Slice 271 of 461; Field of view 432 mm wide, 1.50 mm slice spacing; CT

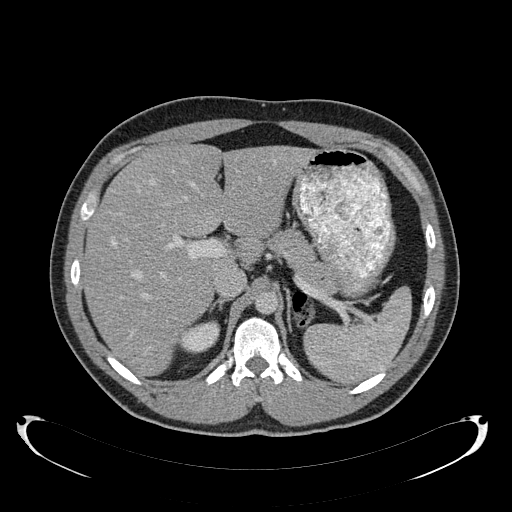 Segmented structures:
- kidney: 174 322 218 351
- liver: 83 145 314 375